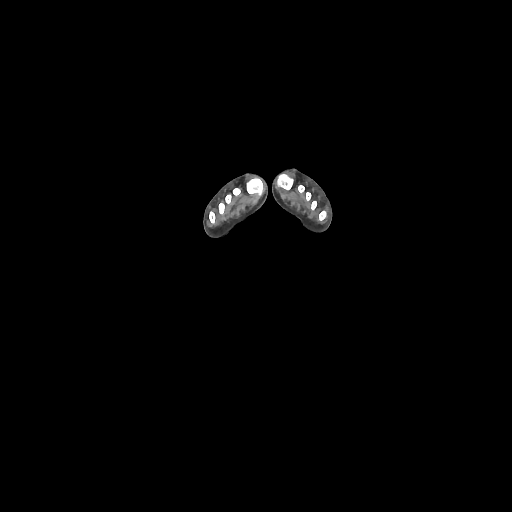 CT. Annotated regions:
* bone: (x1=319, y1=211, x2=326, y2=220), (x1=219, y1=188, x2=240, y2=214), (x1=298, y1=185, x2=316, y2=209), (x1=247, y1=177, x2=262, y2=195), (x1=209, y1=211, x2=215, y2=223), (x1=277, y1=174, x2=292, y2=189)